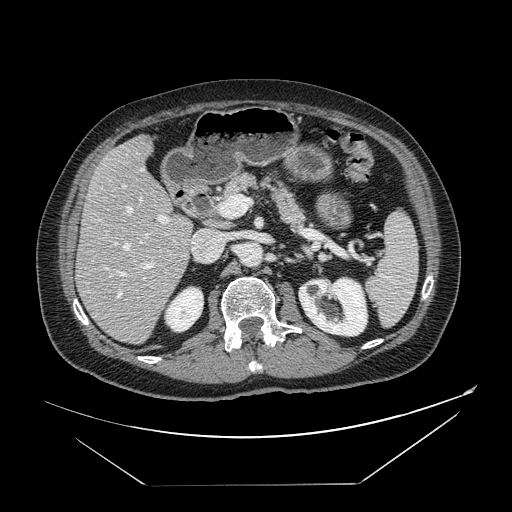 Abdomen, Computed tomography, 512x512

Findings:
• pancreas: x1=223, y1=174, x2=258, y2=199; x1=264, y1=184, x2=305, y2=230